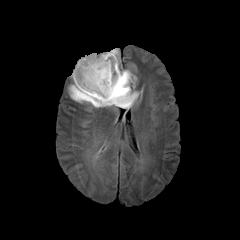
FLAIR magnetic resonance.
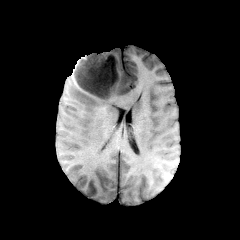
T1-weighted MR.
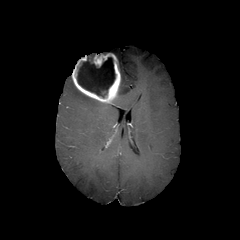
Same slice, post-contrast T1-weighted MR image.
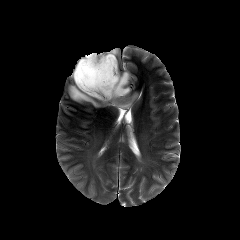
T2-weighted MRI of the same slice.
Head
Edema — [x1=68, y1=84, x2=112, y2=107], [x1=113, y1=67, x2=140, y2=112], [x1=110, y1=48, x2=121, y2=63].
Enhancing tumor — [x1=72, y1=53, x2=120, y2=104].
Non-enhancing tumor core — [x1=77, y1=53, x2=115, y2=97].